Slice 359 of 647; Liver; Image width 350 mm; CT
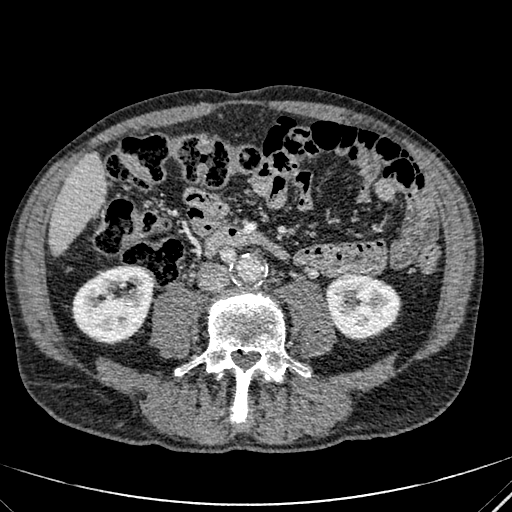

kidney:
  - (73,267,152,341)
  - (327,275,398,337)
liver:
  - (50,154,104,252)